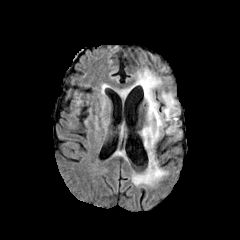
FLAIR MR image.
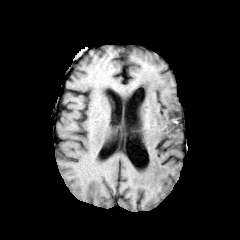
T1-weighted MRI.
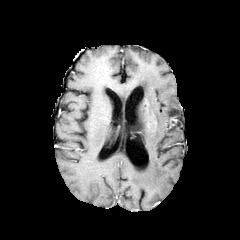
Post-contrast T1-weighted MR image of the same slice.
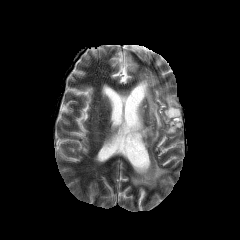
Same slice, T2-weighted MR.
Head; 240x240 px
{
  "non-enhancing_tumor_core": [
    "[168,115,176,125]"
  ],
  "edema": [
    "[119,69,180,187]"
  ]
}